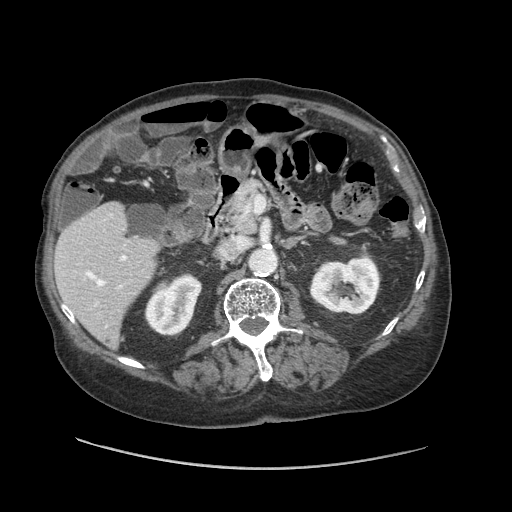

Abdomen; CT scan slice

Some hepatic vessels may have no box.
Hepatic vessel: bounding box bbox(93, 277, 104, 285); bbox(222, 250, 226, 255); bbox(232, 236, 249, 249).